FLAIR MRI.
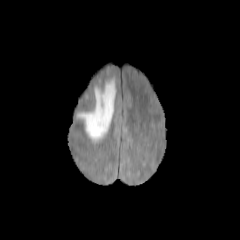
T1-weighted MRI.
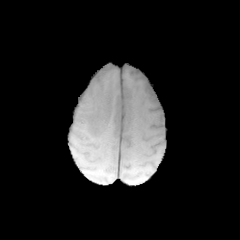
Post-contrast T1-weighted MR image.
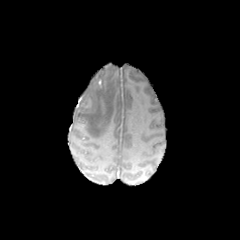
T2-weighted MR image.
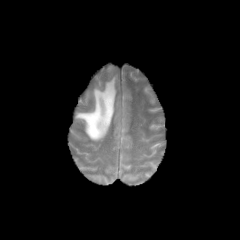
edema:
  - [76, 77, 116, 142]